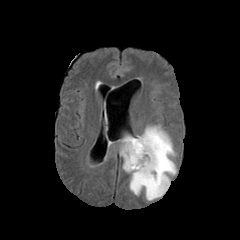
FLAIR magnetic resonance.
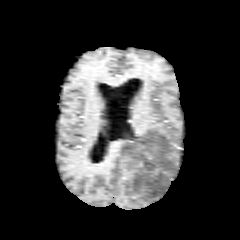
T1-weighted MRI.
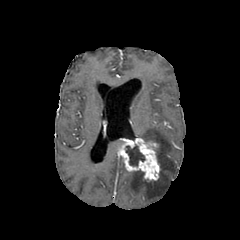
Post-contrast T1-weighted magnetic resonance.
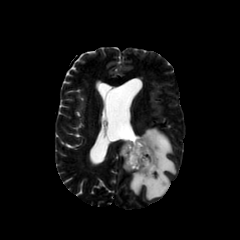
Same slice, T2-weighted MR.
Image size 240x240 | Brain
non-enhancing_tumor_core:
  - (138,171,160,183)
  - (126,146,144,165)
edema:
  - (122,126,176,201)
enhancing_tumor:
  - (120,136,160,181)